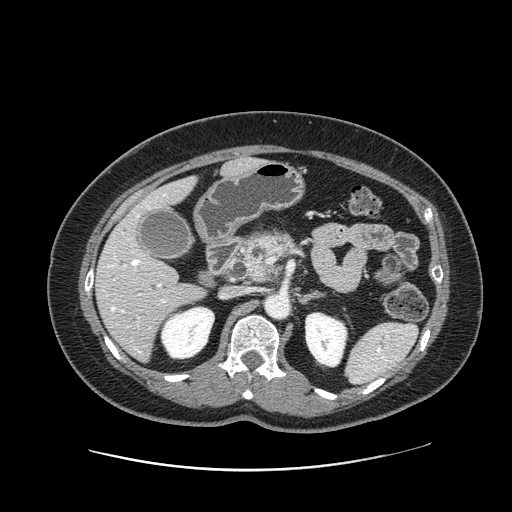 CT scan slice

{"pancreas": ["x1=244, y1=233, x2=294, y2=282"]}